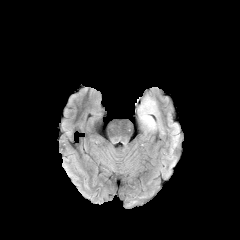
FLAIR magnetic resonance.
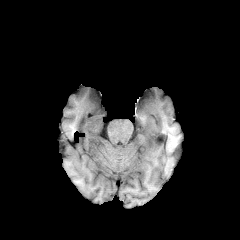
Same slice, T1-weighted MR.
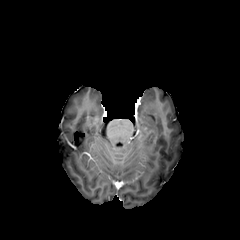
Post-contrast T1-weighted magnetic resonance.
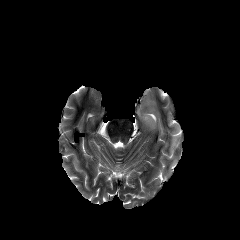
T2-weighted MRI.
<segmentation>
  <edema>x1=138 y1=95 x2=159 y2=131</edema>
</segmentation>